CT slice. Liver. Slice index 55.

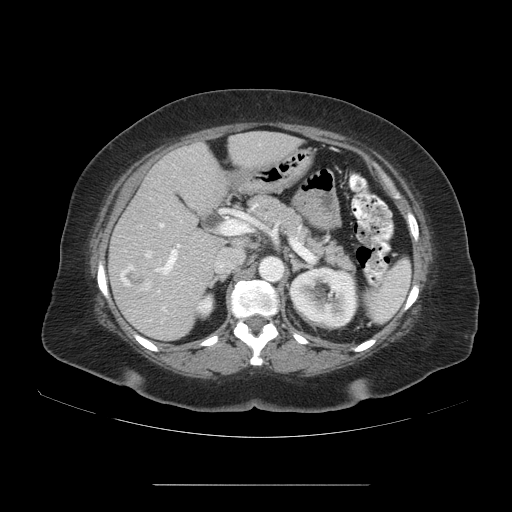
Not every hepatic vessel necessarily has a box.
Liver tumor at region(122, 265, 151, 289).
Hepatic vessel at region(214, 248, 243, 271); region(159, 224, 162, 226); region(224, 221, 246, 233); region(176, 244, 178, 247); region(155, 250, 175, 273); region(145, 251, 150, 256).